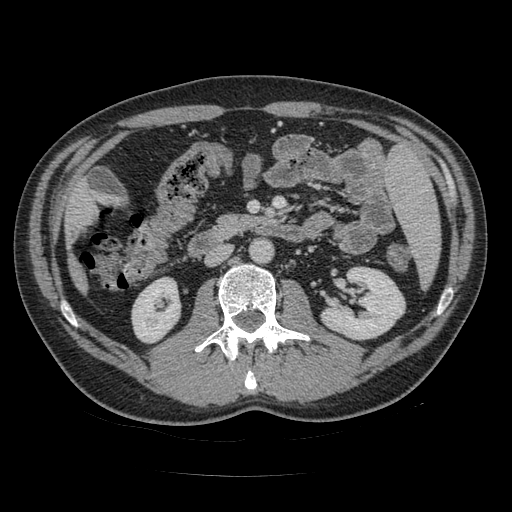 CT image

2 pancreas regions appear at box(218, 214, 265, 235); box(262, 239, 292, 271).